FLAIR MRI.
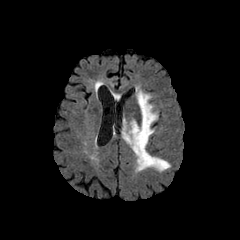
T1-weighted MR image.
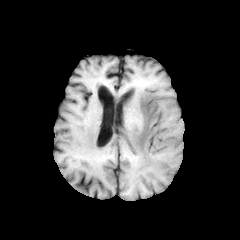
Post-contrast T1-weighted MR image.
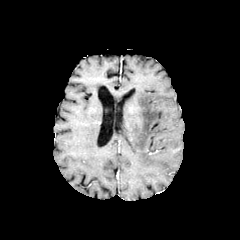
T2-weighted magnetic resonance.
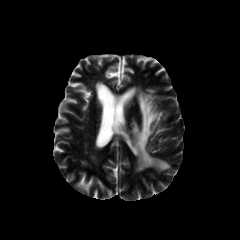
Brain
Annotated regions:
- edema: box(120, 87, 170, 172)